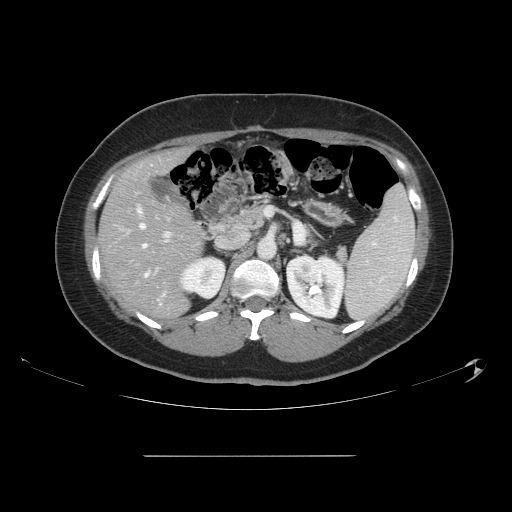 512x512 px, Abdomen, CT
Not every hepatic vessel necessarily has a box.
Hepatic vessel: rect(145, 273, 148, 276); rect(143, 244, 145, 247); rect(164, 232, 169, 241); rect(140, 224, 144, 227); rect(137, 206, 140, 212).